Brain
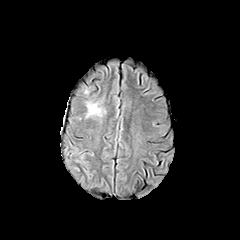
FLAIR MR image.
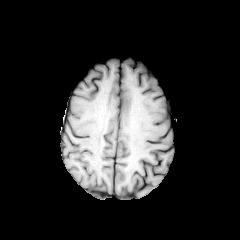
T1-weighted magnetic resonance.
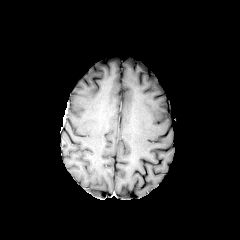
Post-contrast T1-weighted MRI.
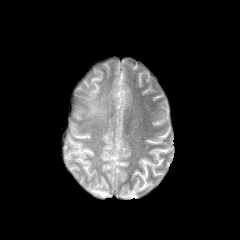
T2-weighted MR image of the same slice.
Edema: bounding box {"x1": 84, "y1": 88, "x2": 106, "y2": 117}.